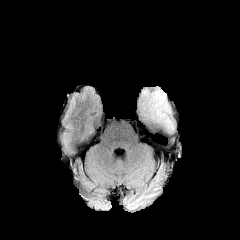
FLAIR MR image.
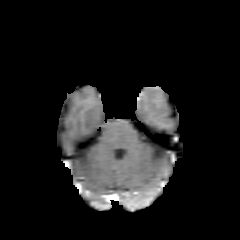
T1-weighted MR.
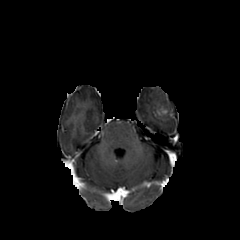
Post-contrast T1-weighted MR.
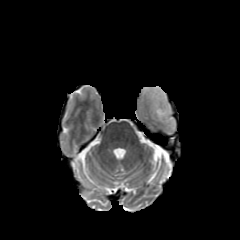
Same slice, T2-weighted MR.
Head
The edema lies within x1=150 y1=92 x2=173 y2=130.